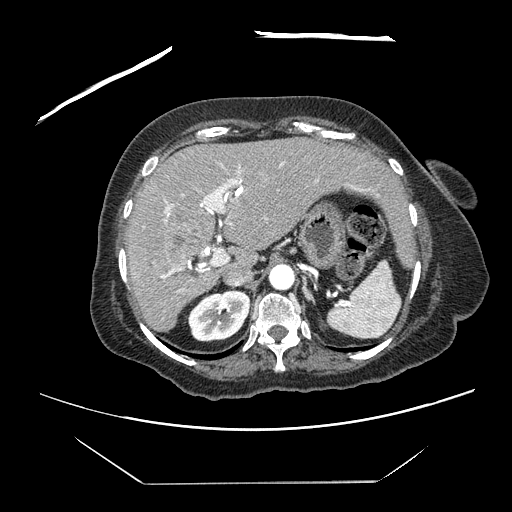

CT, Liver
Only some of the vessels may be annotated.
6 hepatic vessel regions are bounded by [197,267,198,269], [200,177,240,213], [189,263,190,267], [211,249,228,265], [164,199,173,215], [162,268,180,277]. The liver tumor is located at [167,223,201,263].